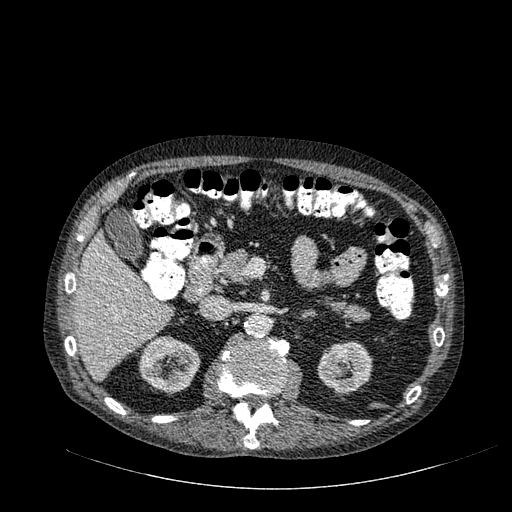

CT slice. 512x512 px.
Annotated regions:
* liver: [x1=75, y1=233, x2=171, y2=379]
* kidney: [x1=317, y1=341, x2=372, y2=394], [x1=139, y1=336, x2=200, y2=394]